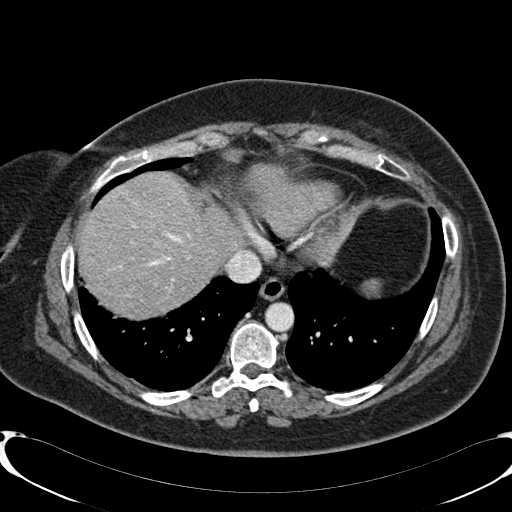

Liver | CT image

Liver: bounding box box=[247, 165, 293, 209]; box=[80, 173, 243, 316]; box=[317, 215, 354, 266].